CT, Brain, 512x512 px

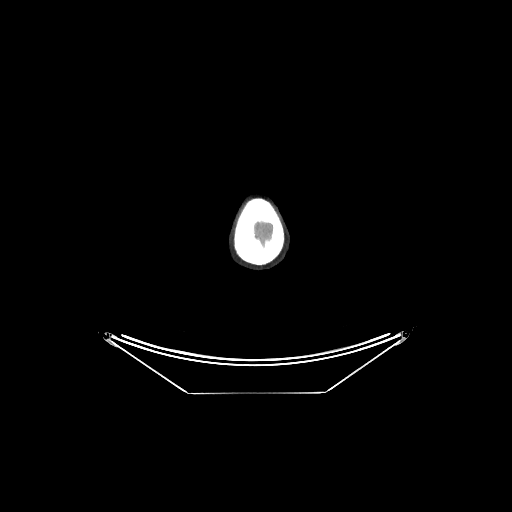
brain:
  - left=254, top=221, right=272, bottom=247